240x240 | Slice index 85 | Brain
FLAIR MR.
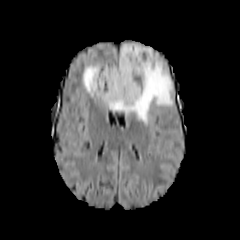
T1-weighted MR image.
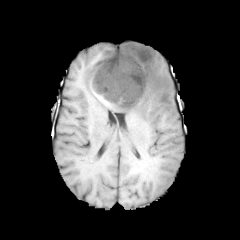
Post-contrast T1-weighted MR image.
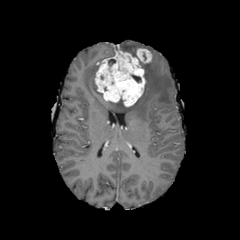
T2-weighted magnetic resonance.
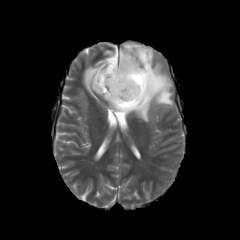
The edema is at bbox=[83, 43, 173, 125]. 2 enhancing tumor regions are located at bbox=[136, 48, 152, 63]; bbox=[94, 49, 145, 106].